512x512 px, CT slice
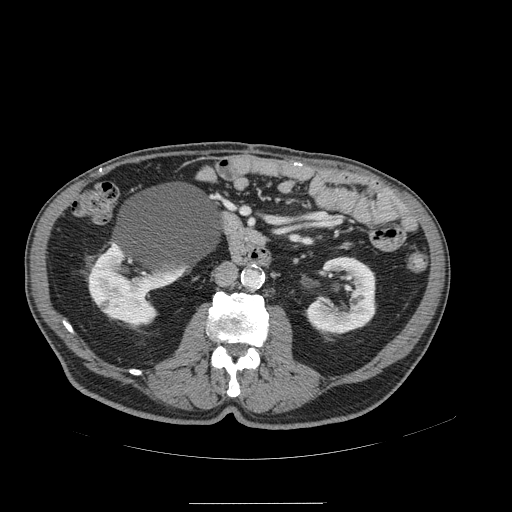

Pancreas — box(243, 228, 272, 248).